FLAIR MR image.
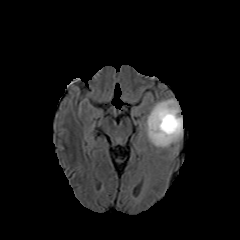
T1-weighted magnetic resonance.
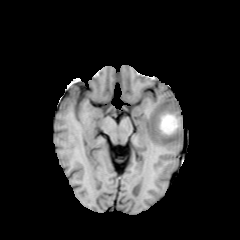
Post-contrast T1-weighted magnetic resonance.
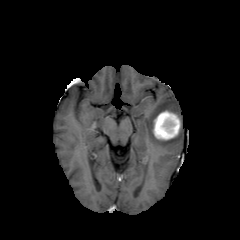
T2-weighted MR image.
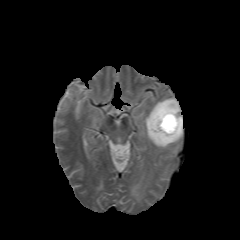
Head
The enhancing tumor is bounded by [x1=160, y1=113, x2=177, y2=134]. The non-enhancing tumor core appears at [x1=153, y1=101, x2=179, y2=137]. The edema lies within [x1=138, y1=95, x2=182, y2=153].